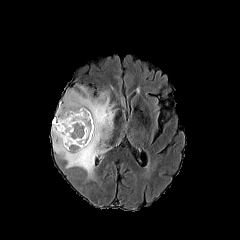
FLAIR MR image.
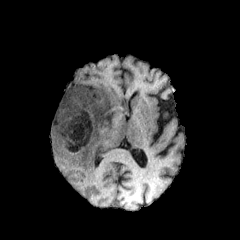
T1-weighted MR.
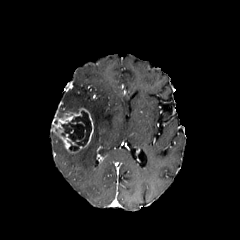
Post-contrast T1-weighted magnetic resonance of the same slice.
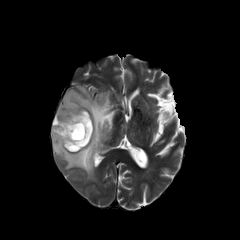
Same slice, T2-weighted MR.
Head
enhancing_tumor:
  - 79,112,93,150
  - 51,108,87,153
non-enhancing_tumor_core:
  - 61,111,91,151
edema:
  - 51,84,116,182